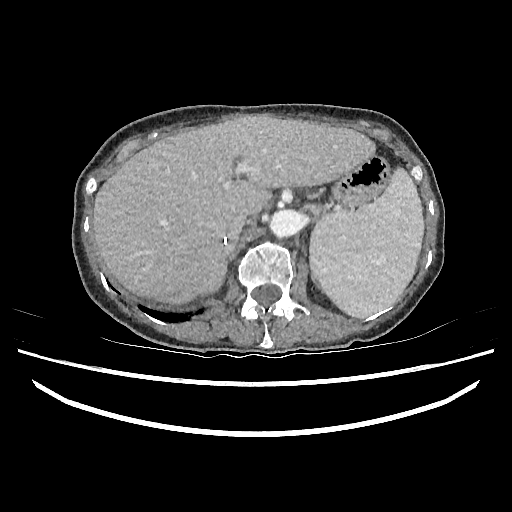 CT scan slice; Image size 512x512
The liver lies within l=94, t=115, r=374, b=303.